CT scan slice.

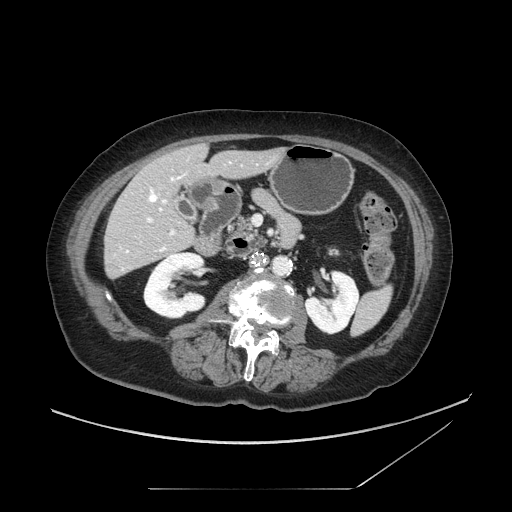
<segmentation>
  <pancreas>234, 219, 262, 244; 328, 249, 339, 255</pancreas>
</segmentation>